Slice 88 of 155
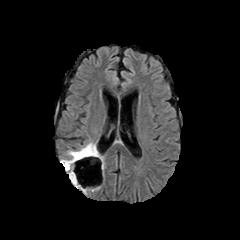
FLAIR MR.
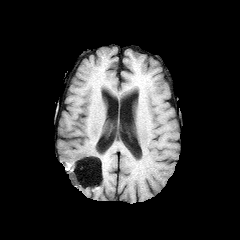
Same slice, T1-weighted MRI.
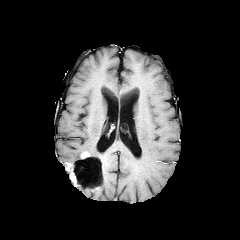
Same slice, post-contrast T1-weighted magnetic resonance.
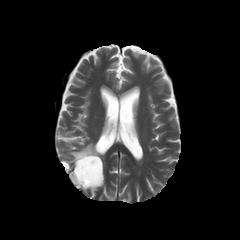
T2-weighted MR image.
Annotated regions:
- non-enhancing tumor core: 66,147,99,184
- enhancing tumor: 80,151,91,157
- edema: 96,151,104,163; 60,137,96,169